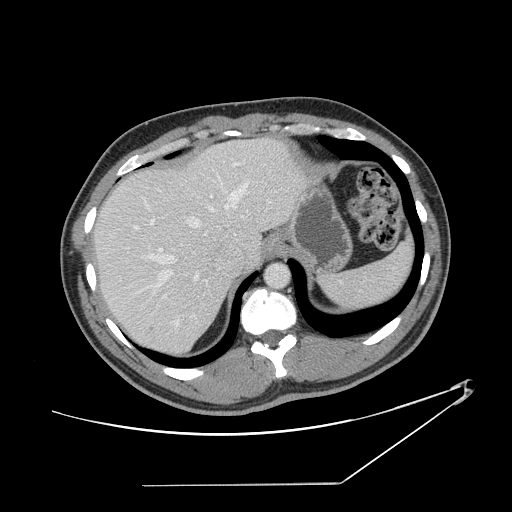 512x512; CT image

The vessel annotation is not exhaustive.
[15/19] hepatic vessel: (137,288,145,292), (241,212,247,217), (218,177,222,186), (134,226,137,227), (187,217,200,227), (145,201,149,210), (195,273,198,278), (172,315,179,325), (149,249,175,263), (146,270,172,287), (224,183,247,208), (233,161,244,166), (150,218,154,223), (191,314,194,316), (210,207,214,210)